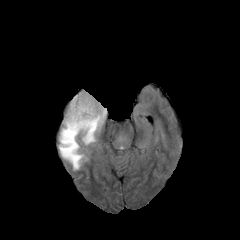
FLAIR magnetic resonance.
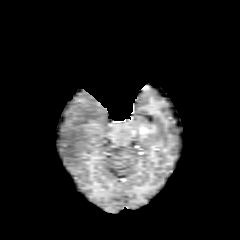
T1-weighted MR.
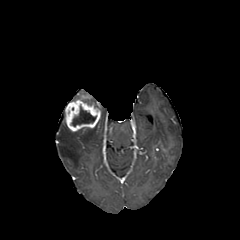
Post-contrast T1-weighted MR image.
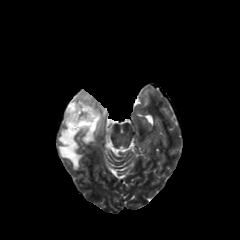
Same slice, T2-weighted MRI.
Brain
The enhancing tumor lies within (x1=63, y1=90, x2=101, y2=132). The edema is bounded by (x1=58, y1=106, x2=106, y2=170). The non-enhancing tumor core is located at (x1=71, y1=108, x2=96, y2=126).